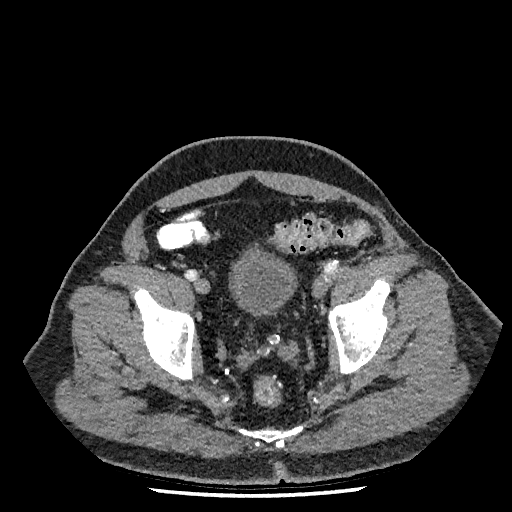
CT | Image size 512x512

2 urinary bladder regions are bounded by region(263, 240, 272, 247); region(228, 240, 298, 318).